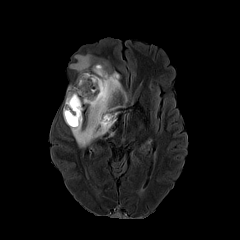
FLAIR MR.
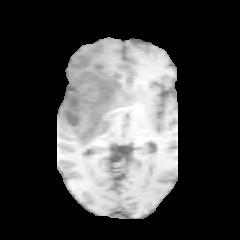
Same slice, T1-weighted MRI.
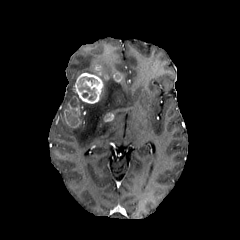
Post-contrast T1-weighted magnetic resonance of the same slice.
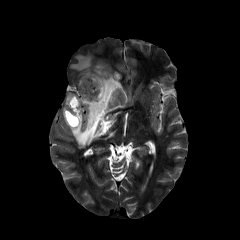
T2-weighted MR image of the same slice.
240x240, Head
5 enhancing tumor regions are located at bbox=[64, 96, 83, 127]; bbox=[94, 66, 101, 75]; bbox=[76, 73, 103, 104]; bbox=[114, 73, 122, 82]; bbox=[103, 112, 114, 122]. 2 edema regions appear at bbox=[69, 54, 127, 148]; bbox=[65, 85, 84, 109]. The non-enhancing tumor core is located at bbox=[78, 76, 97, 93].